Liver | CT slice 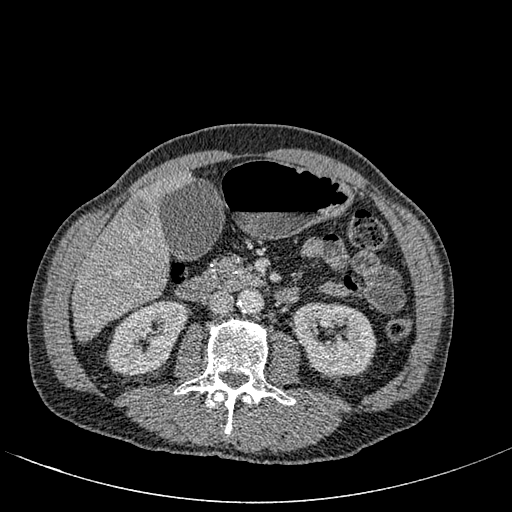

Kidney — (x1=294, y1=299, x2=375, y2=376), (x1=108, y1=301, x2=187, y2=374).
Liver — (x1=73, y1=170, x2=193, y2=341).
Hepatic lesion — (x1=123, y1=197, x2=152, y2=232).